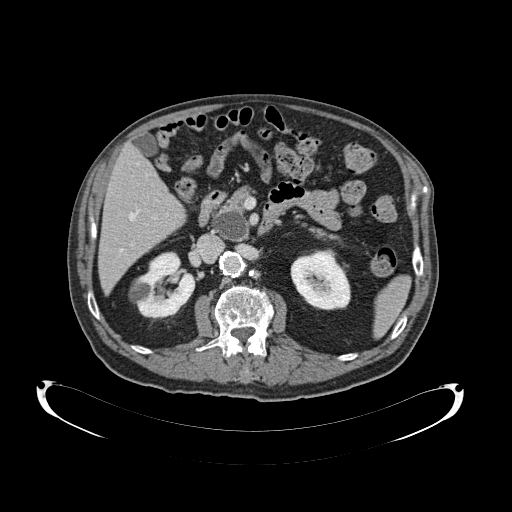
CT image.
pancreatic_tumor:
  - 213 211 246 240
pancreas:
  - 293 217 342 244
  - 211 185 256 242